Slice 124/466. CT image.
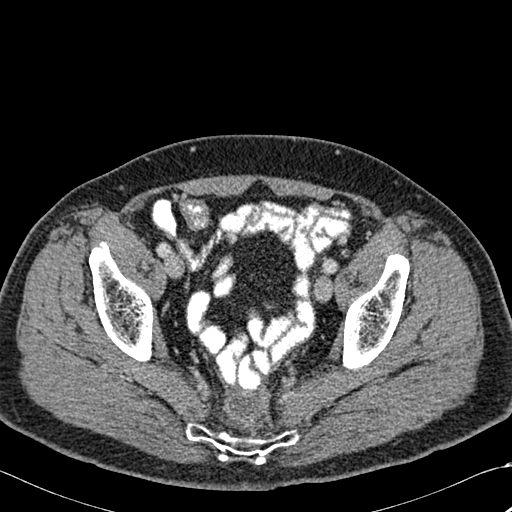

bone:
  - rect(343, 254, 409, 368)
  - rect(89, 242, 152, 361)
  - rect(186, 424, 297, 463)